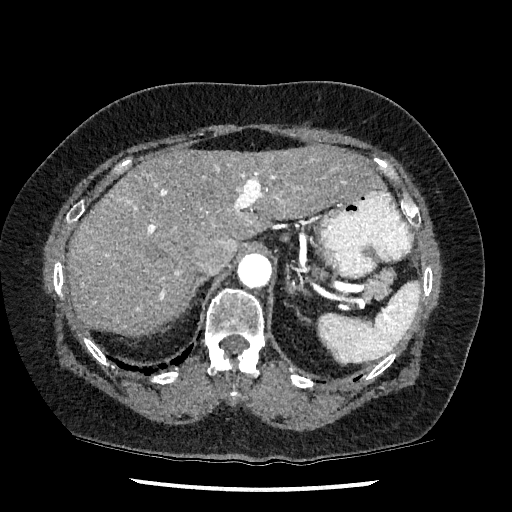
CT scan slice. Abdomen.

liver: [67, 146, 383, 334]